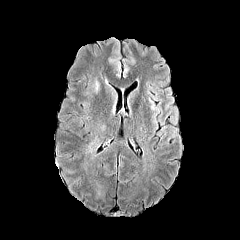
FLAIR MRI.
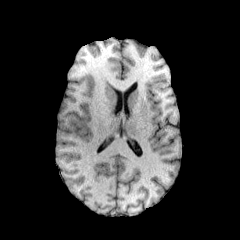
T1-weighted MR image.
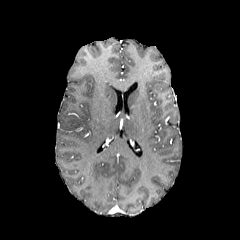
Post-contrast T1-weighted MRI of the same slice.
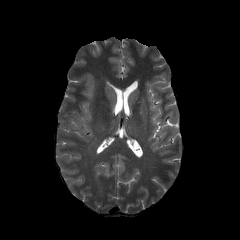
T2-weighted MRI of the same slice.
Brain; Image size 240x240
Edema = {"x1": 91, "y1": 78, "x2": 99, "y2": 93}.